CT scan slice; Field of view 353 mm wide, 1.50 mm slice spacing
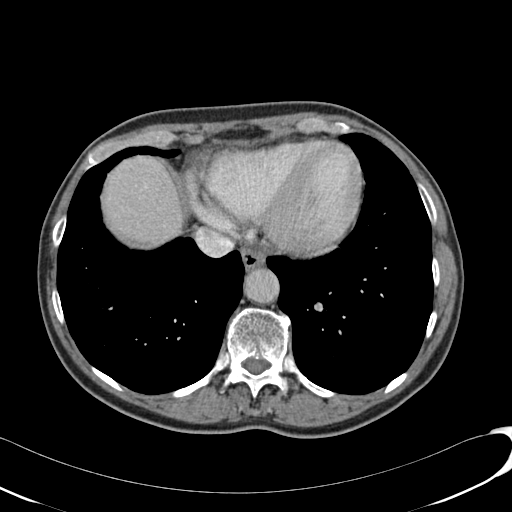
The liver is at x1=103, y1=158, x2=182, y2=244.